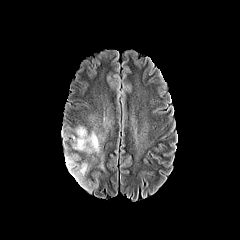
FLAIR MR.
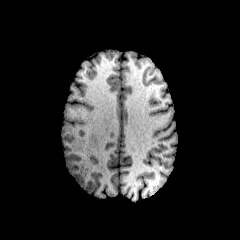
T1-weighted magnetic resonance.
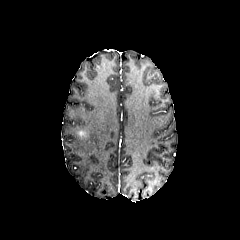
Same slice, post-contrast T1-weighted magnetic resonance.
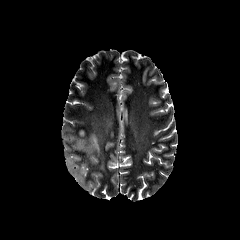
T2-weighted MR image.
Head
Findings:
• edema: (71, 126, 103, 154), (65, 153, 88, 189)